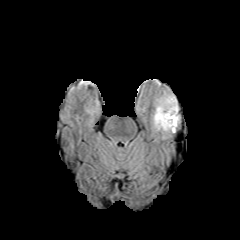
FLAIR MR image.
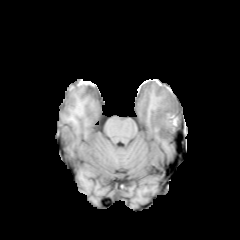
T1-weighted MR.
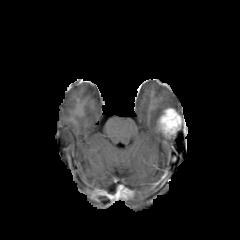
Same slice, post-contrast T1-weighted MR.
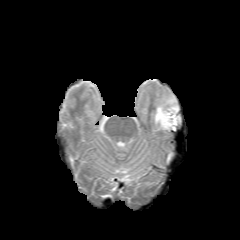
Same slice, T2-weighted MR image.
Brain
Segmented structures:
• non-enhancing tumor core: left=158, top=112, right=173, bottom=126
• edema: left=150, top=88, right=180, bottom=133